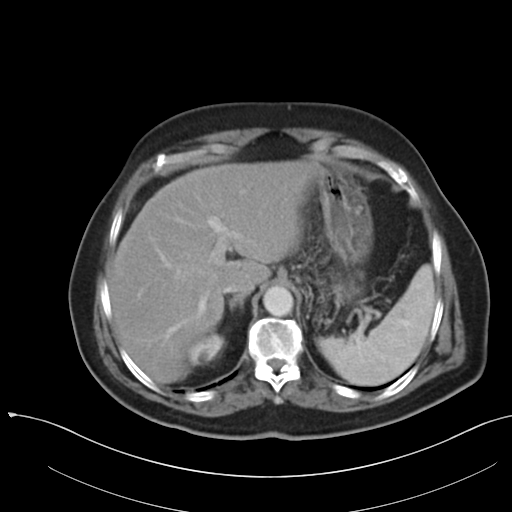
Abdomen | CT | Image size 512x512
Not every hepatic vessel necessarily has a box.
{"partial": true, "hepatic_vessel": {"n_total": 21, "boxes": ["178, 203, 181, 206", "175, 217, 184, 222", "155, 246, 171, 268", "226, 263, 232, 265", "137, 288, 142, 296", "197, 291, 209, 317", "164, 319, 186, 340", "236, 263, 239, 266", "175, 266, 180, 278", "240, 189, 245, 193", "184, 264, 194, 274", "254, 255, 257, 258", "207, 216, 241, 265", "249, 282, 252, 285", "225, 285, 236, 289"]}, "liver_tumor": ["190, 267, 229, 290"]}